Image size 512x512, Field of view 403 mm wide, 1.50 mm slice spacing, Computed tomography, Abdomen 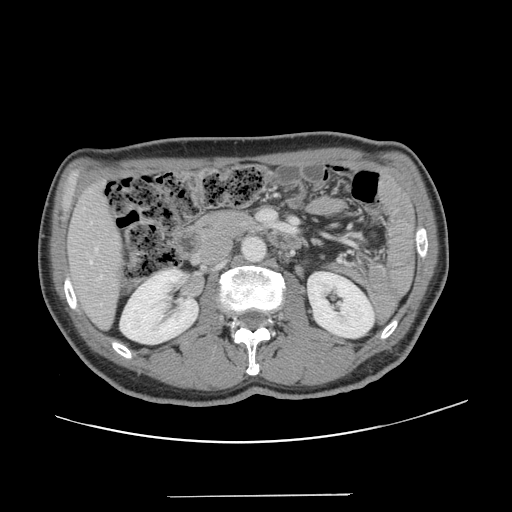

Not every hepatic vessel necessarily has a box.
hepatic vessel: <bbox>90, 222, 91, 223</bbox>, <bbox>90, 261, 92, 263</bbox>, <bbox>95, 248, 97, 251</bbox>